Slice 112 of 155 | Brain
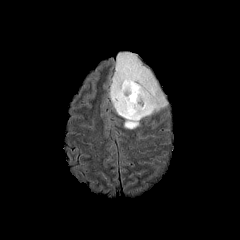
FLAIR MR.
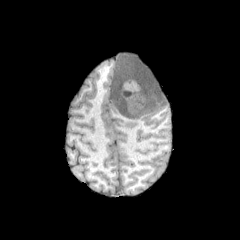
T1-weighted MR image.
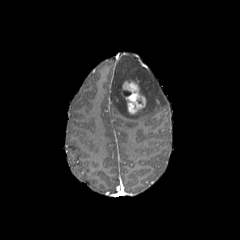
Same slice, post-contrast T1-weighted MRI.
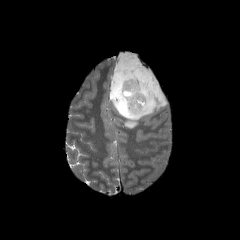
T2-weighted magnetic resonance.
non-enhancing tumor core: <box>120,63,130,73</box> | edema: <box>111,55,166,128</box> | enhancing tumor: <box>119,79,146,114</box>